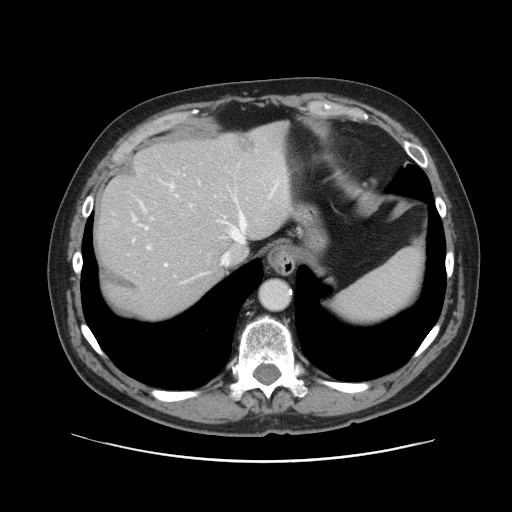

CT scan slice

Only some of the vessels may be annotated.
Hepatic vessel: bounding box region(234, 196, 235, 199); region(164, 264, 167, 265); region(147, 246, 150, 249); region(167, 183, 173, 187); region(133, 239, 134, 240); region(132, 215, 136, 222); region(139, 224, 147, 229); region(230, 212, 245, 241); region(139, 201, 144, 210); region(220, 221, 223, 221); region(198, 182, 199, 184); region(269, 181, 283, 198).
Liver tumor: bounding box region(236, 137, 254, 150).